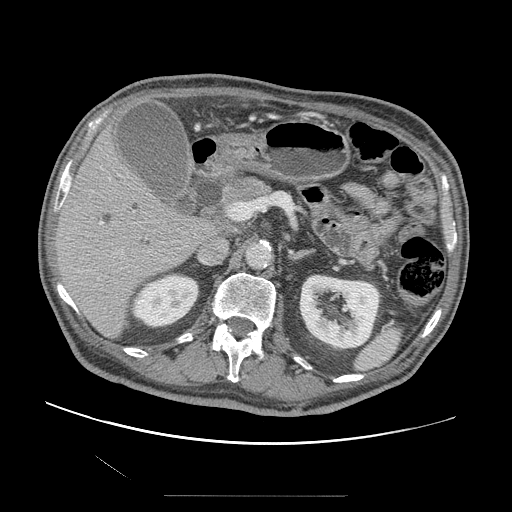 CT

Pancreatic tumor — x1=227 y1=180 x2=256 y2=198.
Pancreas — x1=222 y1=177 x2=272 y2=203.